CT image, 512x512, Slice 114/193
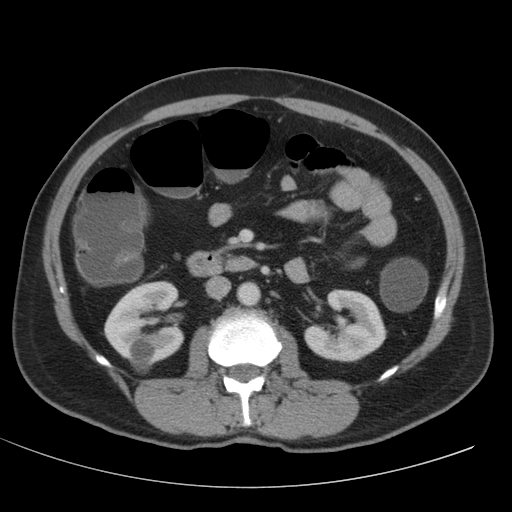

Kidney: bounding box 105,282,183,363; 305,290,385,361.